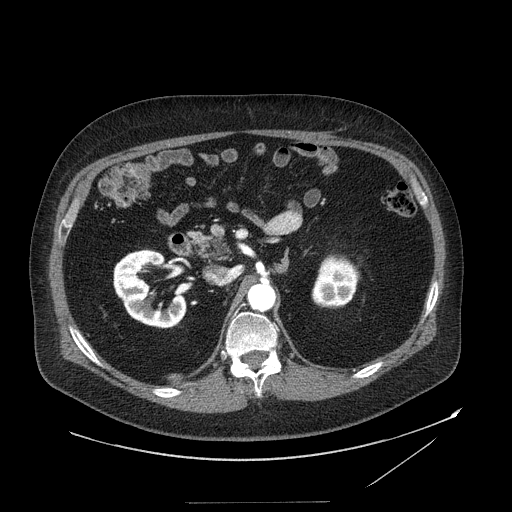

Computed tomography; Image size 512x512
Pancreas: bounding box box(188, 231, 233, 264).
Pancreatic tumor: bounding box box(211, 238, 227, 253).